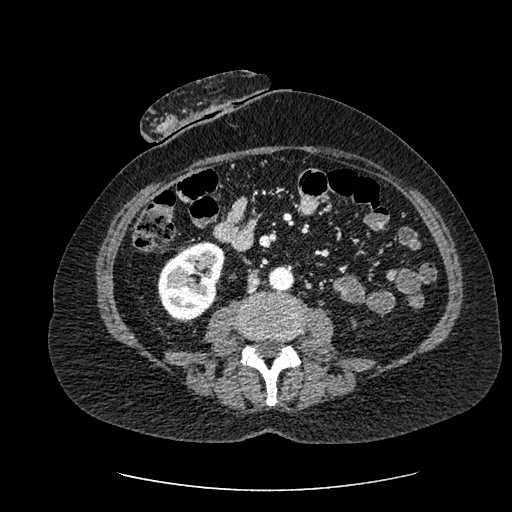
CT slice. Abdomen.

Kidney at left=158, top=242, right=223, bottom=319.